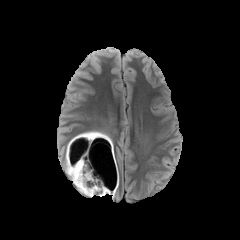
FLAIR MR.
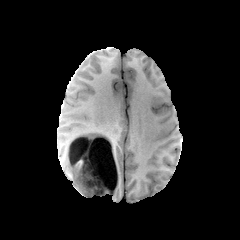
T1-weighted MR image.
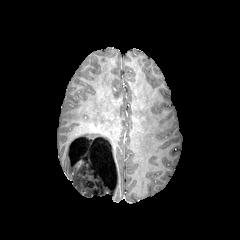
Post-contrast T1-weighted MR.
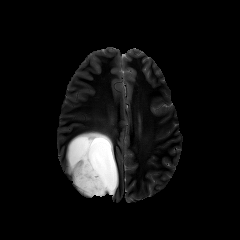
Same slice, T2-weighted MR image.
Brain
4 edema regions appear at <bbox>96, 177, 116, 196</bbox>, <bbox>64, 138, 93, 196</bbox>, <bbox>98, 139, 115, 170</bbox>, <bbox>74, 130, 93, 137</bbox>. The non-enhancing tumor core appears at <bbox>68, 132, 113, 194</bbox>.